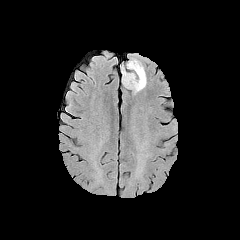
FLAIR MR image.
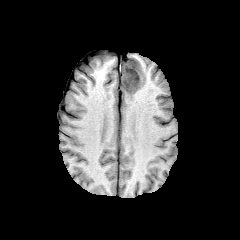
T1-weighted MR.
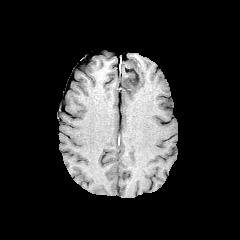
Same slice, post-contrast T1-weighted magnetic resonance.
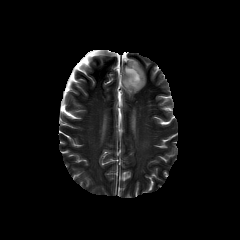
Same slice, T2-weighted magnetic resonance.
- edema: l=130, t=65, r=146, b=93
- non-enhancing tumor core: l=122, t=60, r=141, b=89